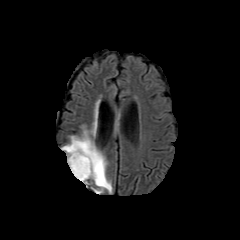
FLAIR MR image.
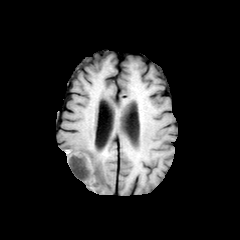
T1-weighted magnetic resonance.
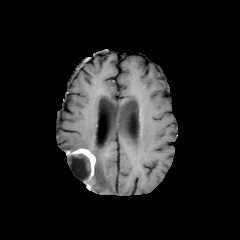
Post-contrast T1-weighted magnetic resonance.
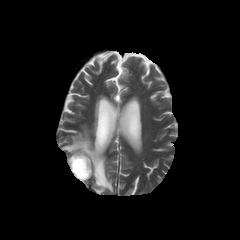
Same slice, T2-weighted MR.
Head
Enhancing tumor: left=67, top=148, right=95, bottom=177.
Edema: left=62, top=123, right=113, bottom=192.
Non-enhancing tumor core: left=68, top=153, right=90, bottom=182.